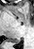

MR image | Medial temporal lobe
The posterior hippocampus is located at l=6, t=37, r=18, b=42.